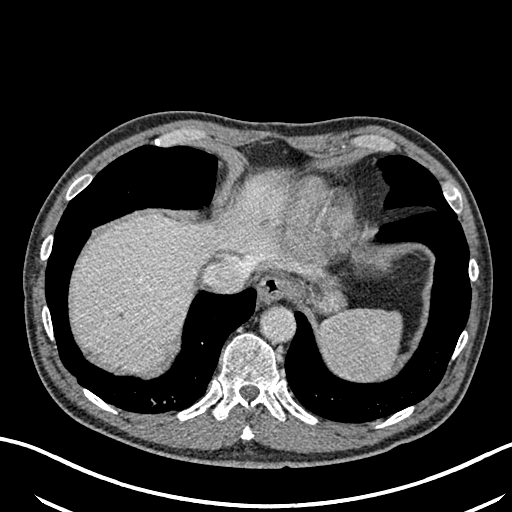

CT image.
Liver lesion: [164,341,172,352], [259,218,270,228].
Liver: [68,176,288,371].